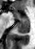 MR. 35x49.

<segmentation>
  <posterior_hippocampus>17 21 29 33</posterior_hippocampus>
  <anterior_hippocampus>13 7 28 20</anterior_hippocampus>
</segmentation>